MR image, Field of view 38x48 mm, Slice 24 of 40, Hippocampus 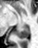
<segmentation>
  <posterior_hippocampus>left=16, top=26, right=30, bottom=38</posterior_hippocampus>
</segmentation>